Field of view 411 mm wide, 2.50 mm slice spacing. 512x512. CT scan slice. 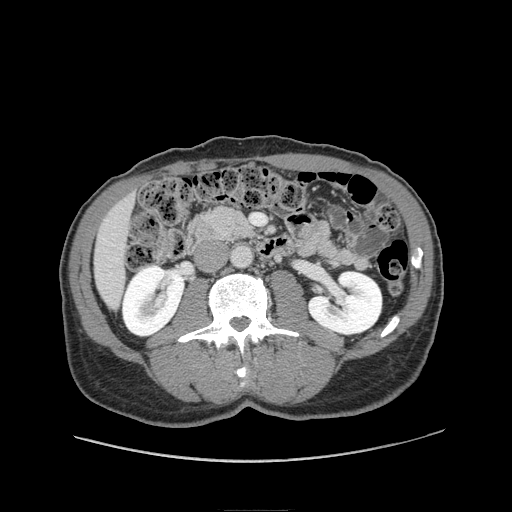
Pancreas — (x1=202, y1=207, x2=253, y2=240).